Field of view 240x240 mm; Brain; 240x240; Slice 86 of 155
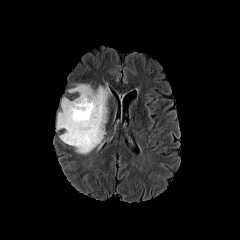
FLAIR MR image.
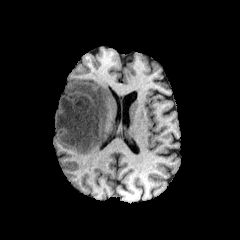
T1-weighted magnetic resonance.
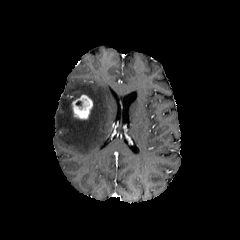
Same slice, post-contrast T1-weighted MRI.
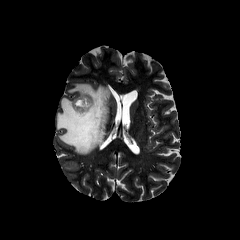
T2-weighted MR of the same slice.
* enhancing tumor: region(72, 95, 93, 119)
* edema: region(55, 83, 110, 155)